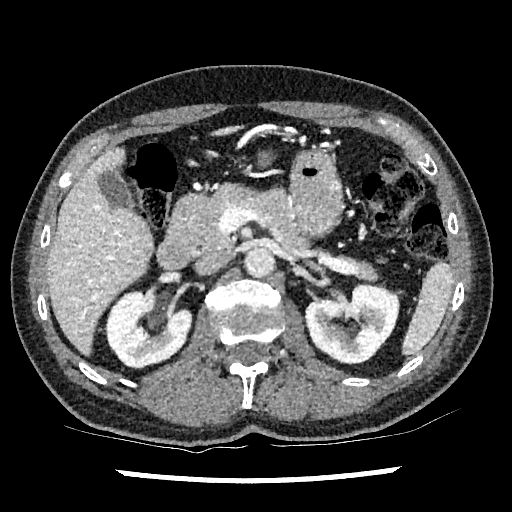 CT image

2 liver regions appear at (x1=47, y1=148, x2=152, y2=355), (x1=212, y1=126, x2=241, y2=136). 2 kidney regions are located at (x1=107, y1=293, x2=190, y2=366), (x1=306, y1=286, x2=397, y2=362).